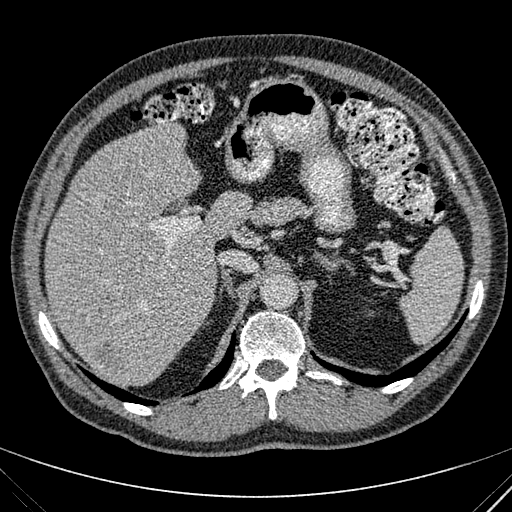 CT
The liver lesion is at bbox(90, 333, 126, 378). The liver is located at bbox(47, 123, 250, 385).